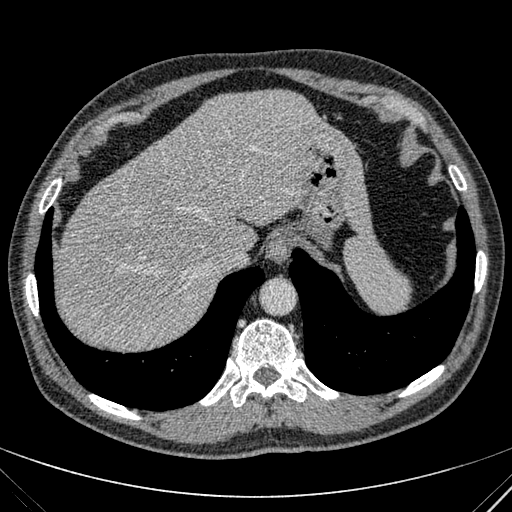

CT slice
The liver is located at (54,90,372,349).